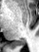 MR
Posterior hippocampus: box=[16, 41, 24, 45].